Slice index 37, CT image

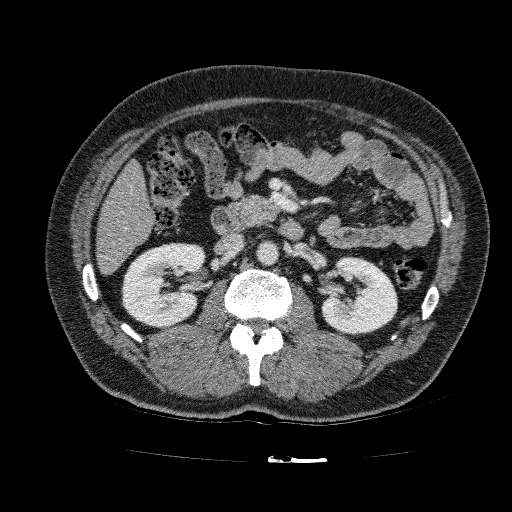

The liver appears at bbox=[97, 160, 154, 275]. 2 kidney regions appear at bbox=[123, 244, 204, 326]; bbox=[322, 258, 396, 333].